FLAIR MR image.
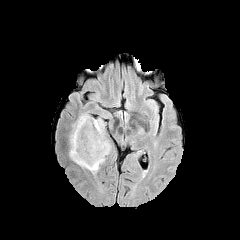
T1-weighted MRI.
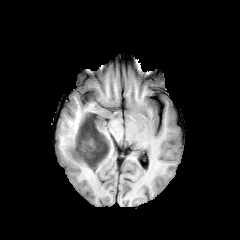
Post-contrast T1-weighted MR.
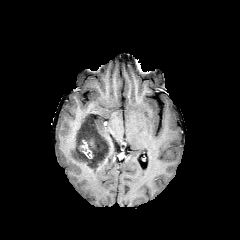
T2-weighted magnetic resonance.
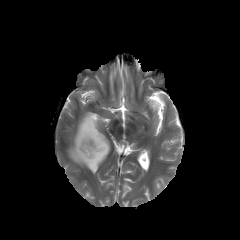
Brain
<segmentation>
  <non-enhancing_tumor_core>[74, 114, 109, 167]</non-enhancing_tumor_core>
  <enhancing_tumor>[80, 140, 92, 158]</enhancing_tumor>
  <edema>[69, 111, 111, 173]</edema>
</segmentation>